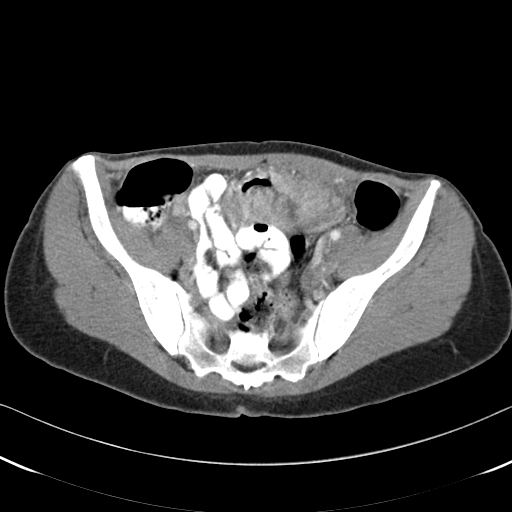
Computed tomography; 512x512
Findings:
* colon tumor: (237, 173, 345, 232)